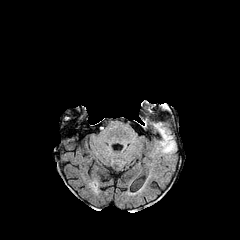
FLAIR MR image.
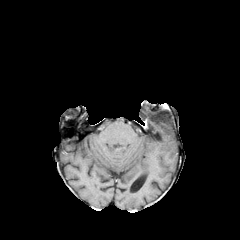
Same slice, T1-weighted MRI.
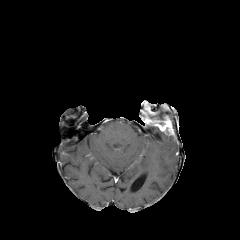
Post-contrast T1-weighted MR.
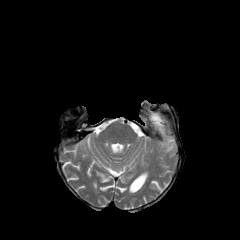
Same slice, T2-weighted magnetic resonance.
Head
The non-enhancing tumor core lies within (142, 110, 171, 128). The enhancing tumor is at (143, 118, 170, 134). The edema is bounded by (158, 132, 175, 153).